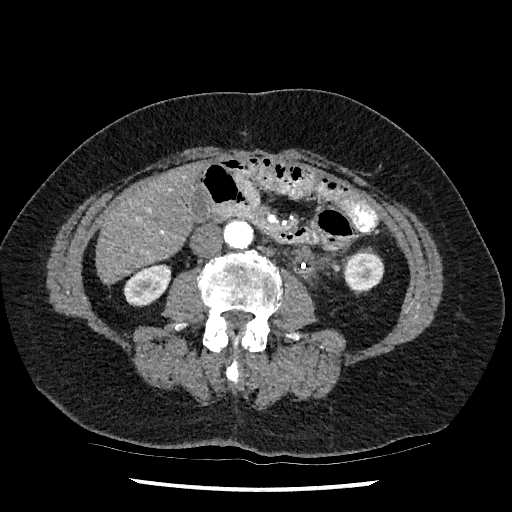
Abdomen; Computed tomography
2 kidney regions appear at (124, 265, 170, 304), (345, 253, 383, 290). The liver is located at (97, 161, 203, 282).